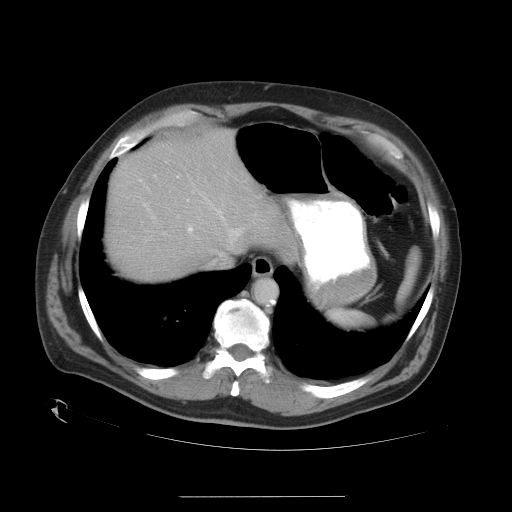 CT slice
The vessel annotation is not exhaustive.
Findings:
- hepatic vessel: x1=140 y1=179 x2=141 y2=181, x1=154 y1=174 x2=155 y2=176, x1=187 y1=199 x2=189 y2=201, x1=163 y1=231 x2=164 y2=234